240x240 px; Head
FLAIR MRI.
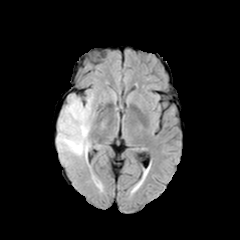
T1-weighted MR image.
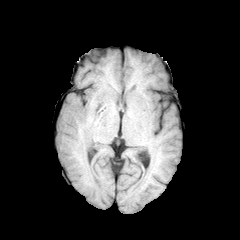
Post-contrast T1-weighted MRI.
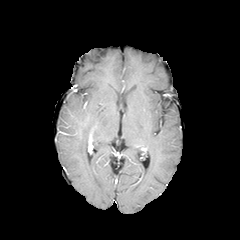
T2-weighted MRI.
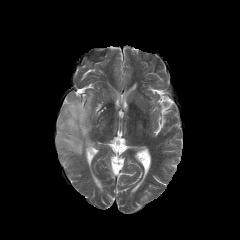
edema: rect(56, 91, 95, 166)